Slice 113/155; Field of view 240 mm wide, 1.00 mm slice spacing; Brain; Image size 240x240
FLAIR MR image.
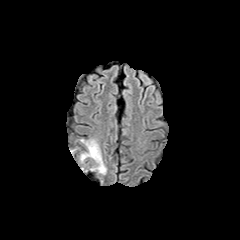
T1-weighted MR.
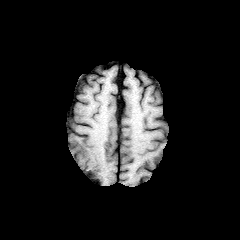
Post-contrast T1-weighted magnetic resonance.
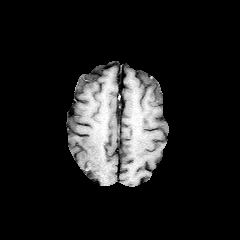
T2-weighted MRI.
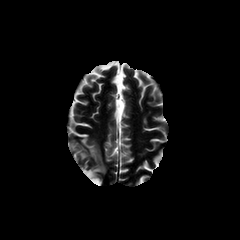
Edema: box=[70, 138, 106, 174].